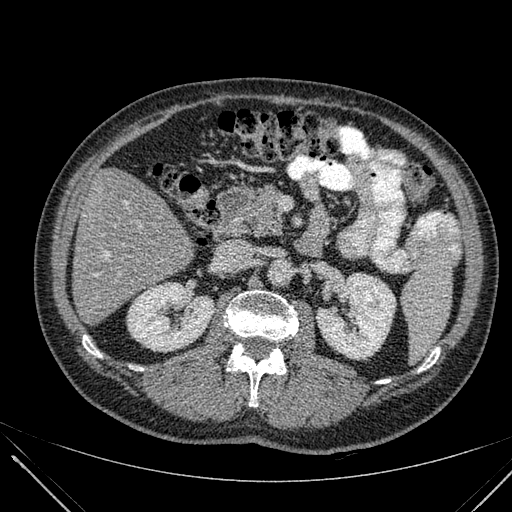

Image size 512x512 | CT slice

{
  "liver": [
    "bbox(72, 169, 195, 324)"
  ],
  "kidney": [
    "bbox(127, 283, 213, 350)",
    "bbox(317, 273, 395, 358)"
  ]
}